Field of view 240 mm wide, 1.00 mm slice spacing, Head
FLAIR MRI.
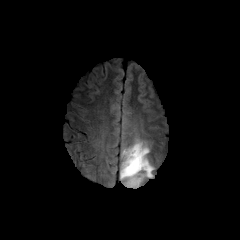
T1-weighted MR image.
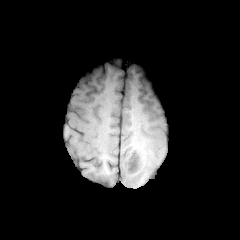
Post-contrast T1-weighted magnetic resonance.
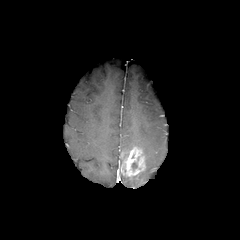
T2-weighted MR.
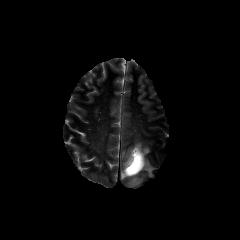
Annotated regions:
• non-enhancing tumor core: <box>132,157,139,170</box>
• edema: <box>119,139,155,187</box>
• enhancing tumor: <box>121,147,145,179</box>